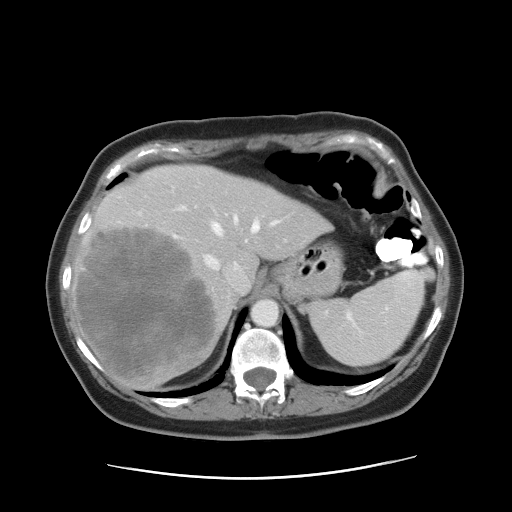
CT scan slice
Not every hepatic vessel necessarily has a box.
Hepatic vessel at box(212, 223, 222, 235); box(245, 238, 248, 242); box(252, 222, 259, 232); box(177, 206, 185, 210); box(202, 254, 248, 292); box(272, 221, 278, 225); box(234, 216, 238, 223).
Liver tumor at box(75, 224, 219, 380).